512x512, CT, Liver, Slice 73 of 86

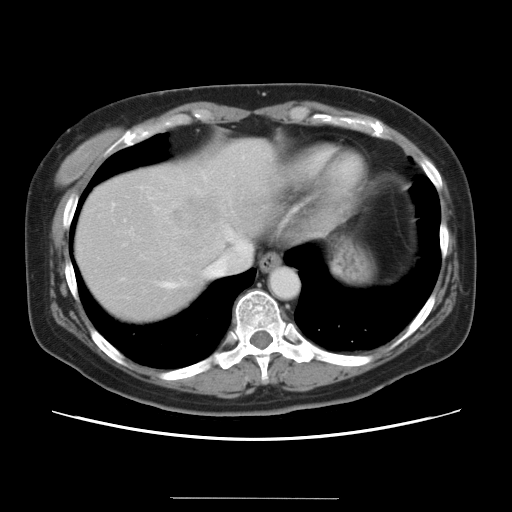 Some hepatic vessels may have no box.
Hepatic vessel at box(112, 204, 113, 206); box(163, 283, 174, 288); box(182, 282, 185, 285); box(208, 244, 249, 276); box(226, 228, 231, 239).
Liver tumor at box(171, 197, 222, 249).